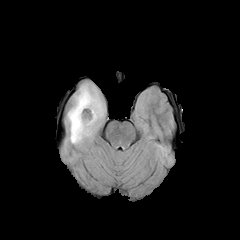
FLAIR magnetic resonance.
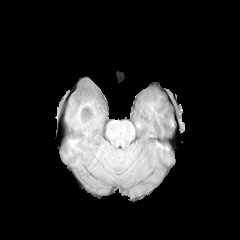
Same slice, T1-weighted magnetic resonance.
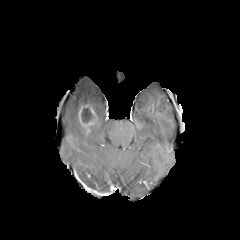
Post-contrast T1-weighted MRI of the same slice.
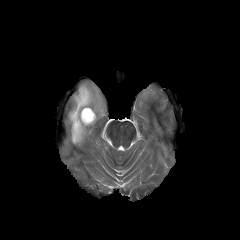
T2-weighted magnetic resonance of the same slice.
Head
Non-enhancing tumor core at region(81, 105, 98, 129).
Edema at region(65, 82, 106, 145).
Enhancing tumor at region(79, 108, 94, 127).